Image size 512x512. CT scan slice.
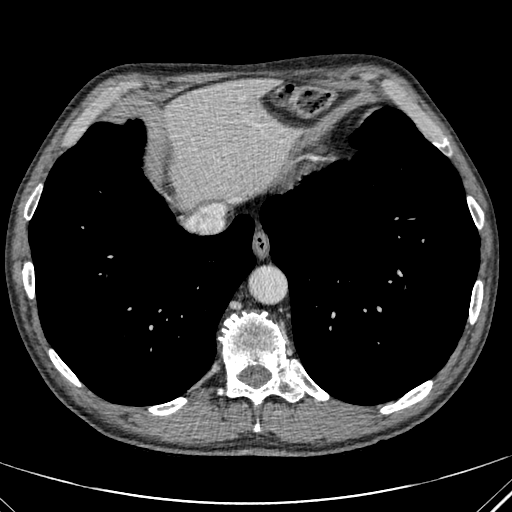 {"liver": ["(165, 78, 298, 206)"]}